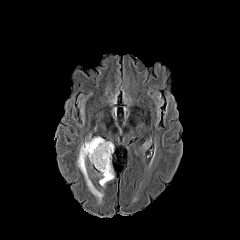
FLAIR MR image.
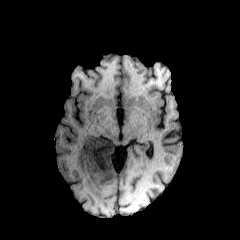
T1-weighted MR.
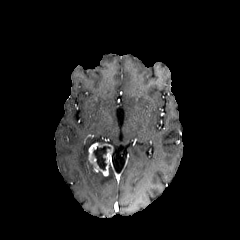
Post-contrast T1-weighted MR.
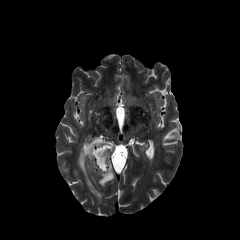
T2-weighted MR image.
The non-enhancing tumor core is at region(94, 145, 110, 170). The enhancing tumor is at region(87, 139, 113, 176). 2 edema regions are bounded by region(99, 171, 114, 185); region(76, 137, 103, 202).